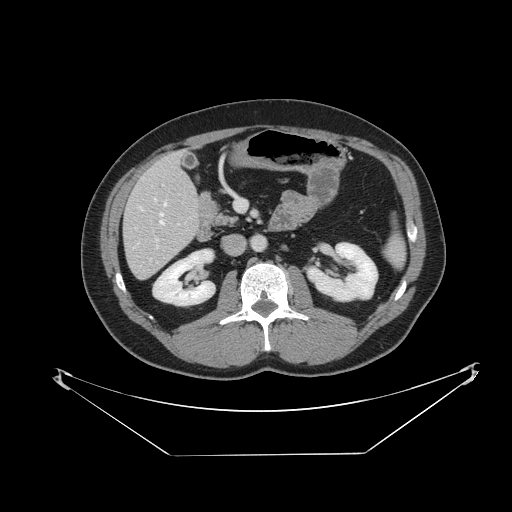

CT

spleen: 384 222 405 267